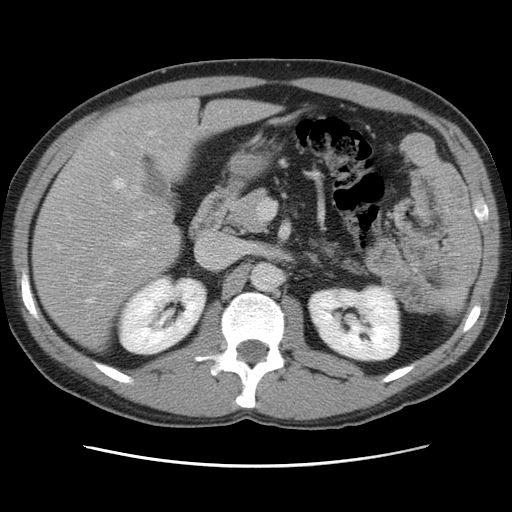
CT slice, Abdomen
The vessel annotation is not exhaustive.
13 hepatic vessel regions are located at 146,236,147,240; 108,268,113,274; 139,261,143,263; 88,298,94,302; 57,245,61,249; 137,232,145,237; 134,213,143,218; 111,152,113,155; 99,284,103,286; 150,211,154,213; 122,241,134,246; 147,131,156,135; 114,178,121,188.